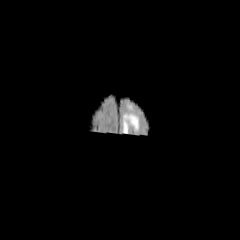
FLAIR magnetic resonance.
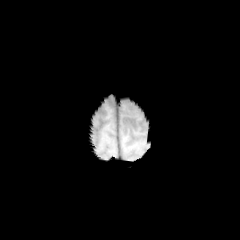
T1-weighted magnetic resonance.
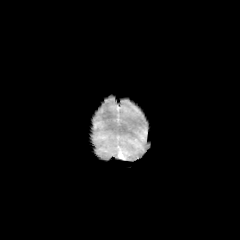
Same slice, post-contrast T1-weighted MR image.
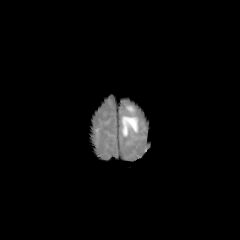
Same slice, T2-weighted magnetic resonance.
Head
Edema at (122,116,138,136), (125,105,134,113).